FLAIR magnetic resonance.
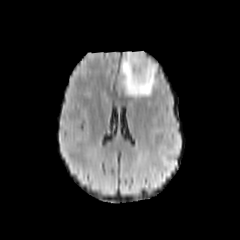
T1-weighted magnetic resonance.
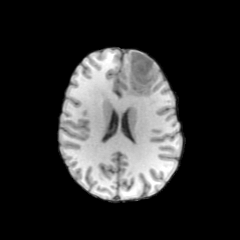
Post-contrast T1-weighted MR image.
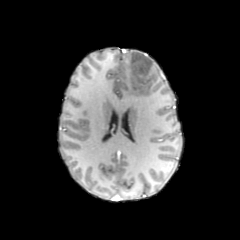
T2-weighted magnetic resonance.
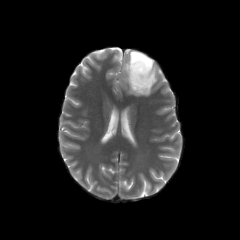
Head
2 edema regions are located at {"x1": 150, "y1": 61, "x2": 156, "y2": 86}, {"x1": 122, "y1": 51, "x2": 143, "y2": 95}. The non-enhancing tumor core is at {"x1": 129, "y1": 52, "x2": 154, "y2": 94}.